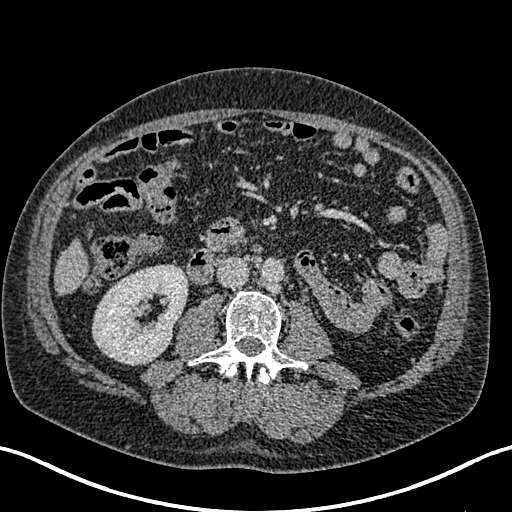 CT scan slice. kidney: <bbox>93, 265, 187, 364</bbox> | liver: <bbox>55, 241, 86, 294</bbox>